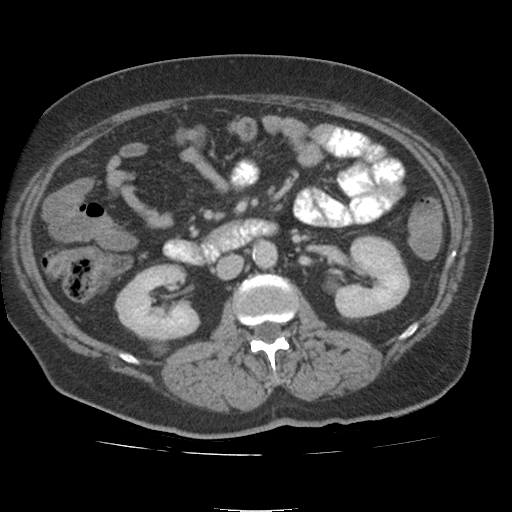
CT image. Abdomen. Image size 512x512. Kidney = [114,264,197,352], [335,238,403,316].